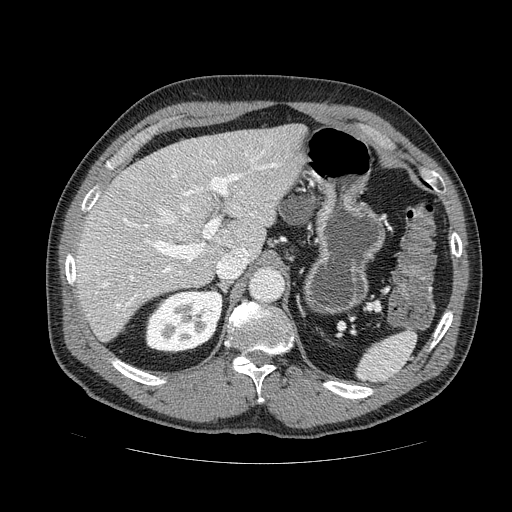
CT | Abdomen

The pancreas is at 277 192 311 227. The pancreatic tumor is bounded by 279 194 319 225.